CT, Abdomen
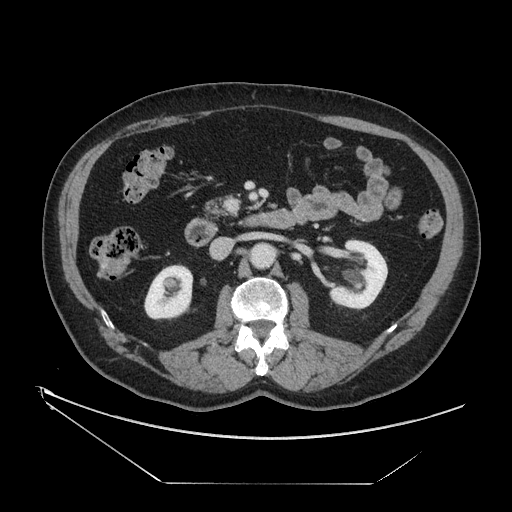 The pancreatic tumor is bounded by (x1=224, y1=198, x2=239, y2=215). The pancreas is located at (x1=204, y1=195, x2=236, y2=218).